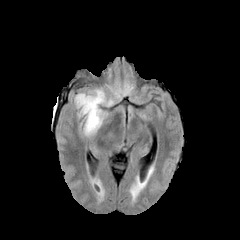
FLAIR MRI.
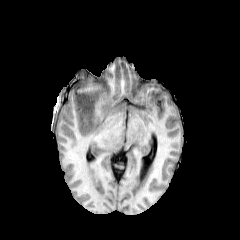
T1-weighted MRI of the same slice.
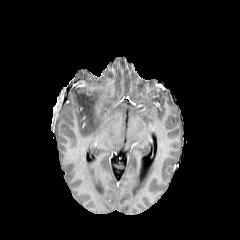
Post-contrast T1-weighted MRI of the same slice.
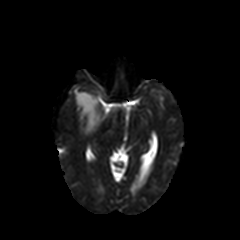
T2-weighted MRI of the same slice.
240x240 px. Brain.
non-enhancing_tumor_core:
  - (77, 93, 95, 123)
edema:
  - (74, 87, 113, 136)